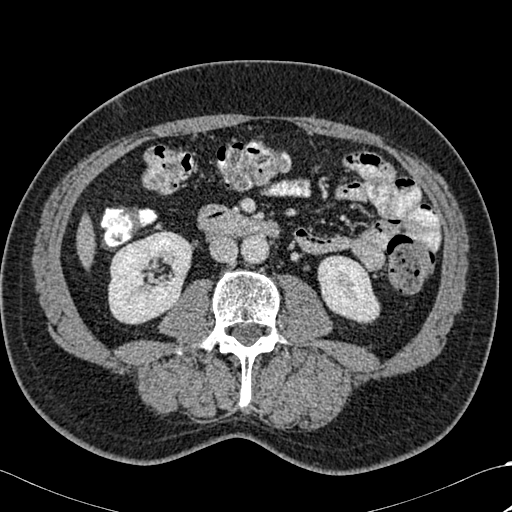
Abdomen, CT image
The liver is at <bbox>77, 223, 93, 256</bbox>. 2 kidney regions are located at <bbox>318, 256, 378, 321</bbox>, <bbox>109, 232, 191, 323</bbox>. The bone is at <bbox>201, 271, 285, 406</bbox>.